Abdomen | 512x512 px | CT slice 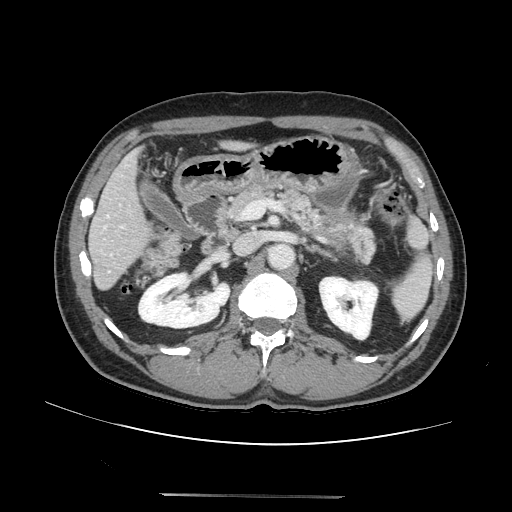 2 pancreas regions appear at (332,222,376,263), (230,188,328,235). The pancreatic tumor is located at (316,214,355,240).